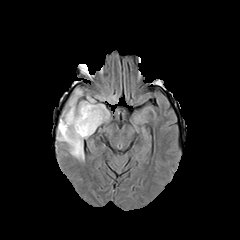
FLAIR MR.
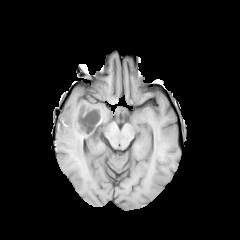
Same slice, T1-weighted MR image.
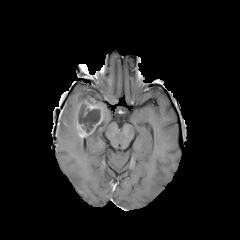
Post-contrast T1-weighted MRI.
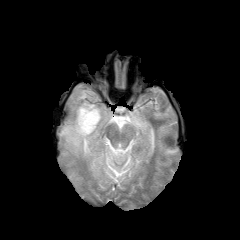
T2-weighted MRI.
Head.
2 enhancing tumor regions are bounded by (77,122,86,137), (86,101,102,111). The non-enhancing tumor core appears at (74,102,105,139). 2 edema regions appear at (57,89,111,159), (134,116,143,125).